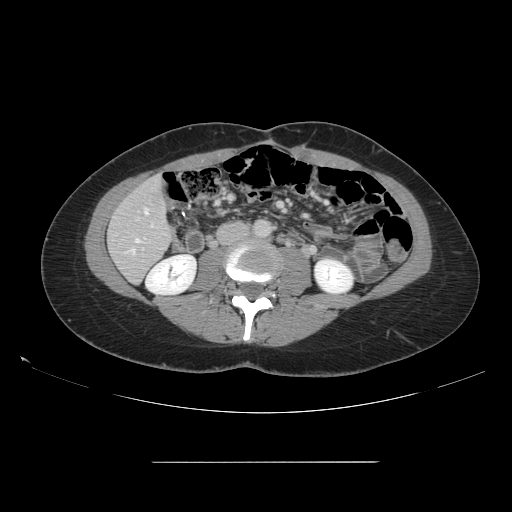
CT scan slice
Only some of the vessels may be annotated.
hepatic_vessel:
  - l=124, t=248, r=135, b=253
  - l=136, t=218, r=137, b=219
  - l=135, t=237, r=149, b=242
  - l=151, t=223, r=154, b=226
  - l=144, t=208, r=147, b=214